Slice 17/20, Prostate
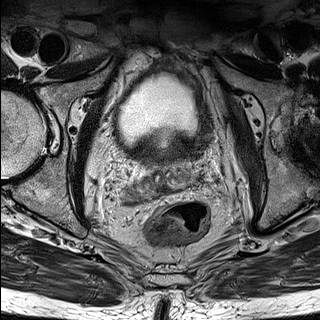
T2-weighted magnetic resonance.
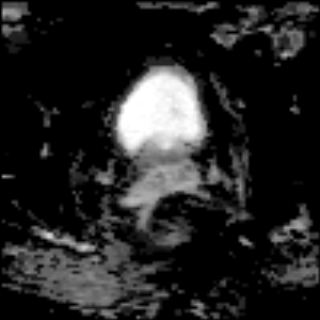
Same slice, ADC MRI.
<segmentation>
  <prostate_transition_zone>left=141, top=134, right=194, bottom=174</prostate_transition_zone>
</segmentation>